Image size 240x240. Slice index 82.
FLAIR MRI.
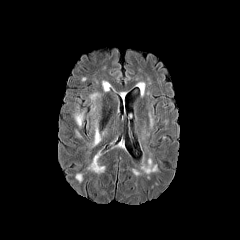
T1-weighted MRI.
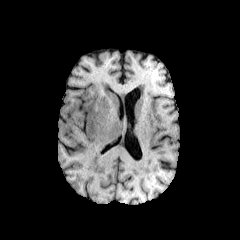
Post-contrast T1-weighted MR image.
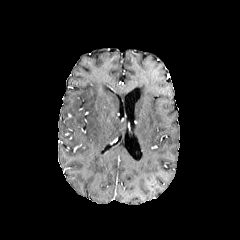
T2-weighted MRI.
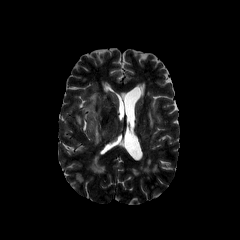
The edema is located at box(94, 124, 100, 144).